Head.
FLAIR magnetic resonance.
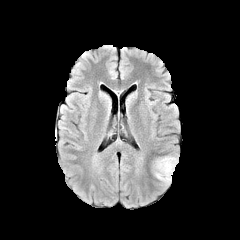
T1-weighted MRI.
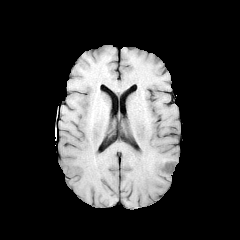
Post-contrast T1-weighted MR image.
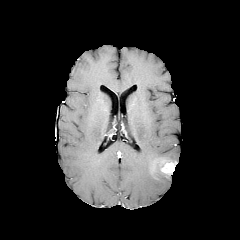
T2-weighted MR.
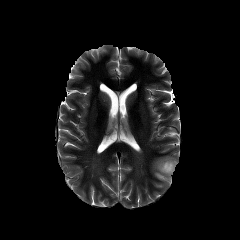
Enhancing tumor at (left=160, top=161, right=177, bottom=175).
Edema at (left=153, top=155, right=178, bottom=185).